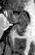 MR; Medial temporal lobe
The anterior hippocampus lies within {"x1": 7, "y1": 9, "x2": 28, "y2": 22}. The posterior hippocampus appears at {"x1": 13, "y1": 23, "x2": 27, "y2": 35}.